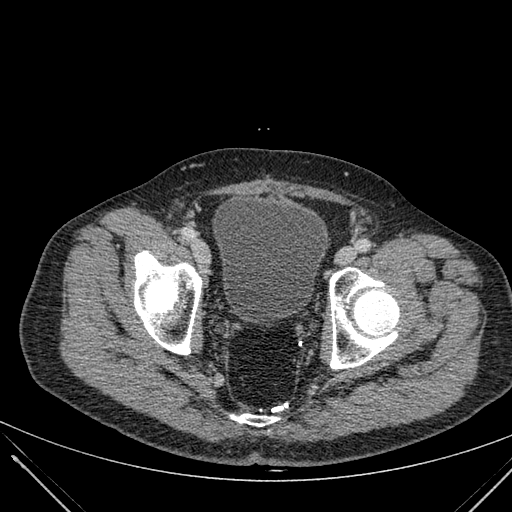 512x512 px; CT image
The urinary bladder appears at (left=212, top=199, right=328, bottom=320).